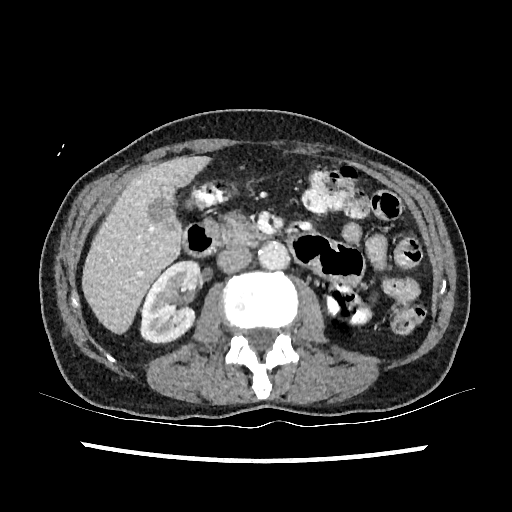 CT slice
Kidney = 141,260,203,342.
Liver = 85,156,207,331.
Focal liver lesion = 167,221,174,229; 147,196,172,222.